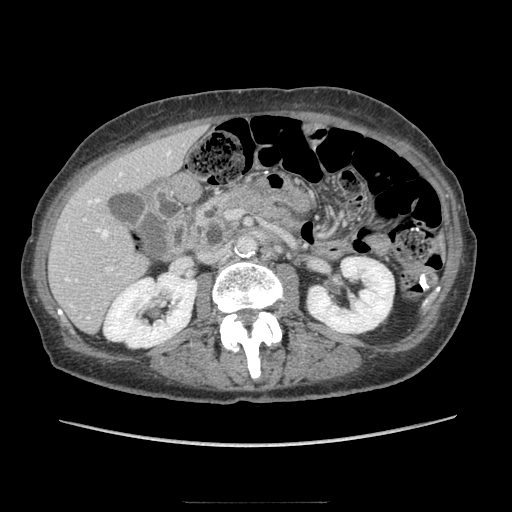

512x512 px. CT scan slice.

{"pancreas": ["(x1=194, y1=183, x2=306, y2=249)"]}